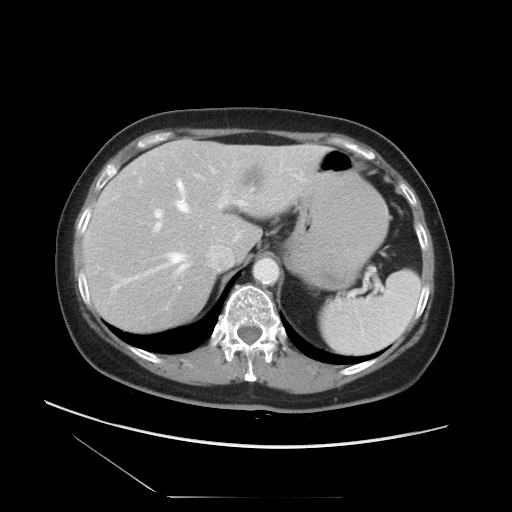 Abdomen, Image size 512x512, CT scan slice
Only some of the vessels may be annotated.
9 hepatic vessel regions are located at [279, 163, 282, 171], [155, 210, 161, 218], [155, 223, 161, 230], [176, 181, 188, 211], [112, 276, 140, 289], [210, 246, 215, 249], [194, 173, 201, 178], [144, 253, 187, 275], [217, 189, 247, 208]. The liver tumor appears at [227, 156, 271, 201].